512x512 px. Computed tomography.
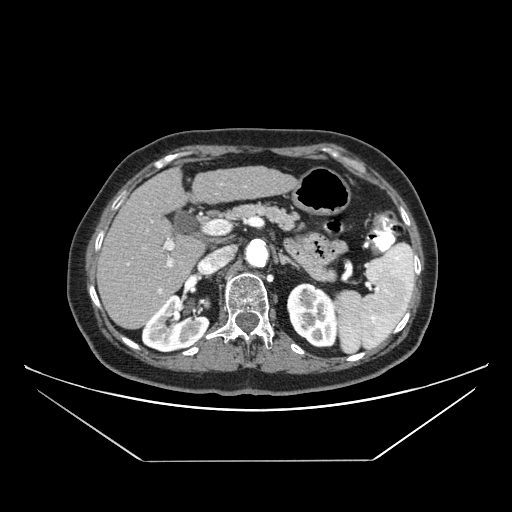 pancreas: x1=174, y1=202, x2=302, y2=241